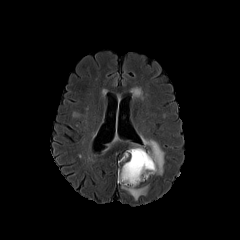
FLAIR MR.
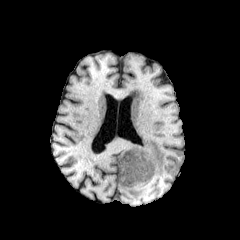
T1-weighted MR.
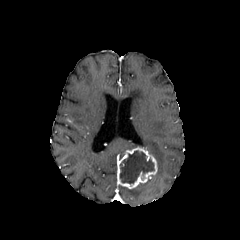
Post-contrast T1-weighted MR of the same slice.
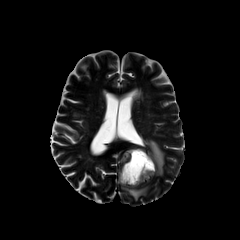
T2-weighted MR image.
Head
Edema at <box>121,185,149,200</box>, <box>143,138,164,175</box>.
Non-enhancing tumor core at <box>119,150,154,183</box>.
Enhancing tumor at <box>117,146,157,189</box>.